Image size 512x512 | CT slice | Abdomen 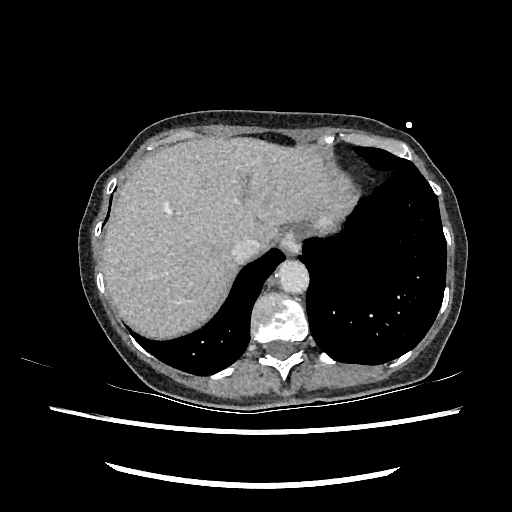

<segmentation>
  <liver>[104, 137, 342, 335]</liver>
</segmentation>